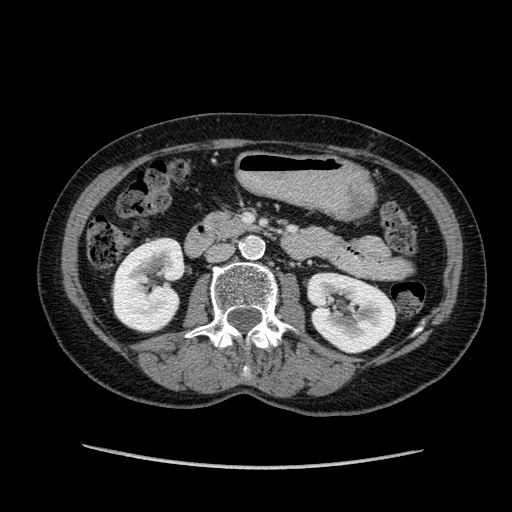
CT. 512x512. Abdomen.
{"kidney": ["bbox(308, 273, 394, 352)", "bbox(113, 239, 183, 330)"]}